512x512 | Abdomen | CT scan slice
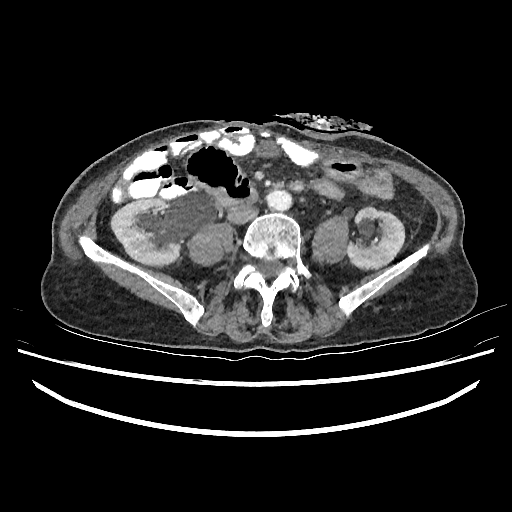

{"kidney": ["rect(347, 208, 404, 268)", "rect(111, 197, 179, 264)"]}